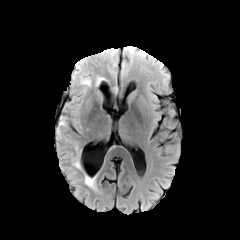
FLAIR magnetic resonance.
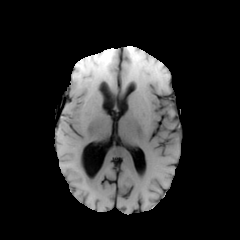
T1-weighted MR.
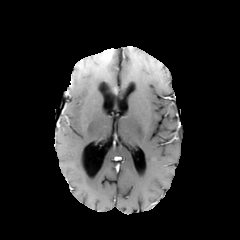
Post-contrast T1-weighted MR image.
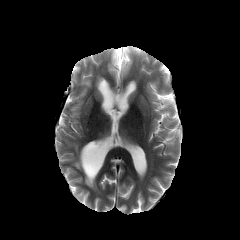
T2-weighted MR image.
Edema: rect(81, 74, 91, 85); rect(84, 175, 96, 188); rect(57, 116, 65, 133).